CT slice; Image width 500 mm; Liver 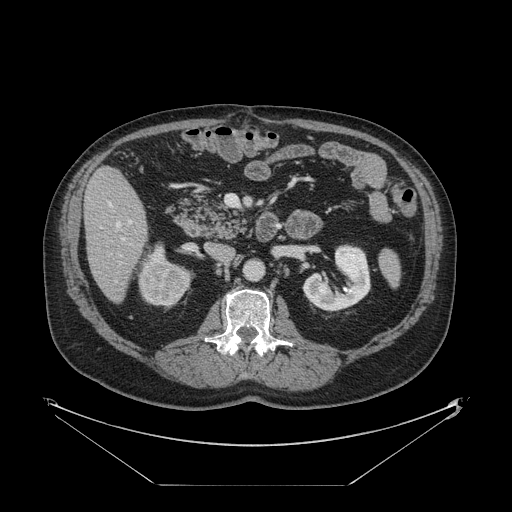
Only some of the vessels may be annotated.
Hepatic vessel at (128, 220, 130, 221).